CT scan slice | Slice 216/244

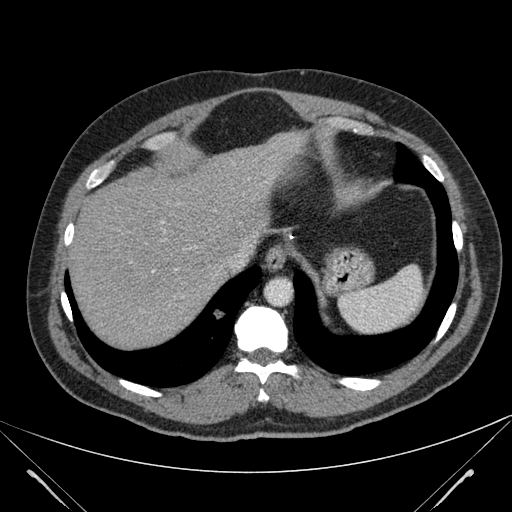 Annotated regions:
• liver: region(67, 130, 308, 349)